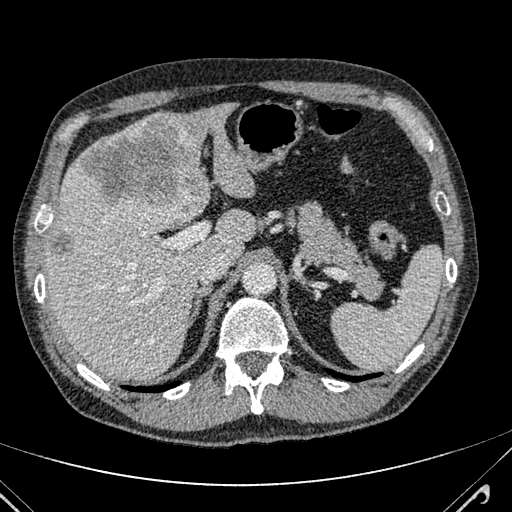 Liver; CT scan slice; 512x512
Liver at [47, 155, 254, 379], [92, 120, 146, 146], [155, 103, 253, 196].
Hepatic lesion at [50, 234, 73, 255], [81, 117, 207, 211].